512x512 | Slice index 56 | Computed tomography

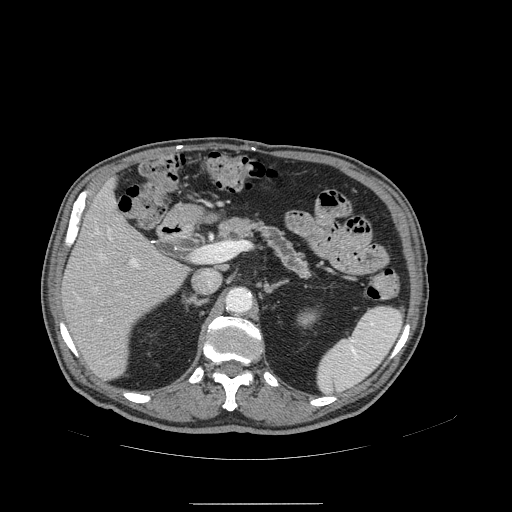

The pancreas is at 215 213 322 285. The pancreatic tumor is located at 223 217 250 237.